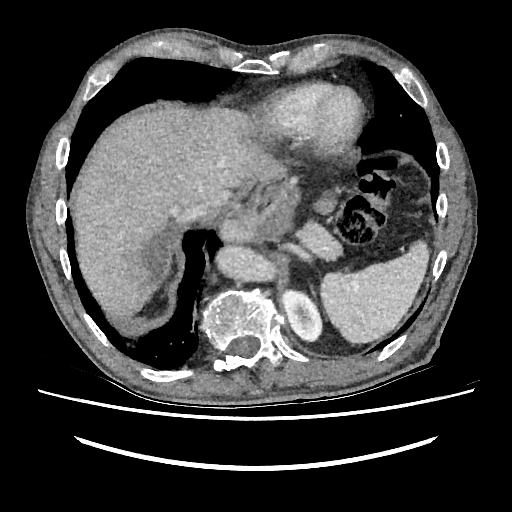 CT image, Liver
Liver — bbox=[74, 108, 284, 319].
Kidney — bbox=[283, 291, 321, 340].
Hepatic lesion — bbox=[125, 218, 175, 295]; bbox=[241, 135, 257, 147].